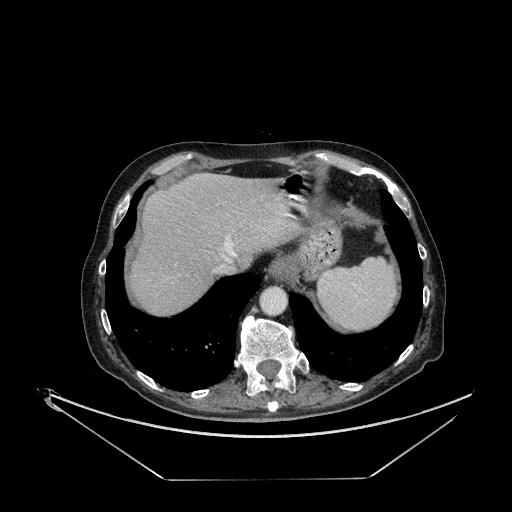 CT slice
Liver = 131:174:297:314.